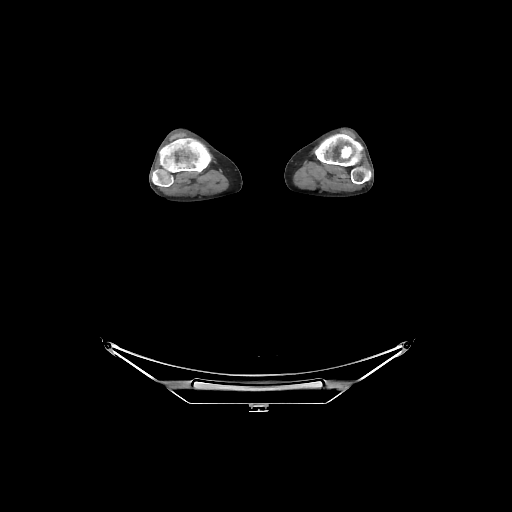
CT image. 3 bone regions are located at x1=315, y1=134, x2=362, y2=166; x1=152, y1=138, x2=210, y2=186; x1=351, y1=167, x2=370, y2=184.